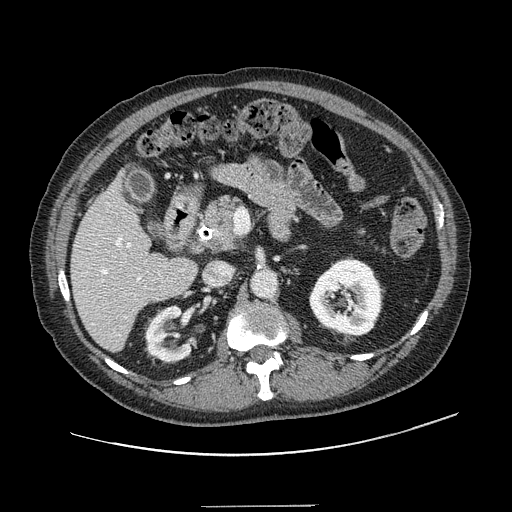

Computed tomography; Abdomen; 512x512 px
pancreatic_tumor:
  - (210,240,226,253)
pancreas:
  - (198,195,244,254)
  - (355,227,387,258)